Slice 50 of 155, Image size 240x240, Head
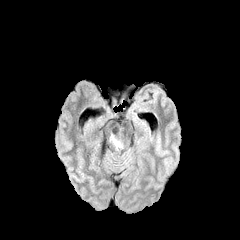
FLAIR magnetic resonance.
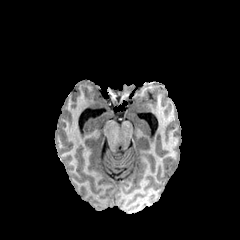
Same slice, T1-weighted MR.
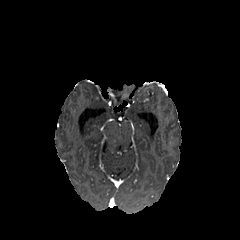
Same slice, post-contrast T1-weighted magnetic resonance.
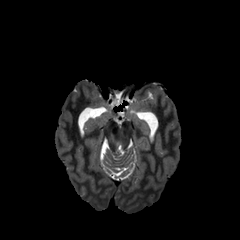
Same slice, T2-weighted MR.
Edema at 109:134:122:151.